CT; Slice 495/683

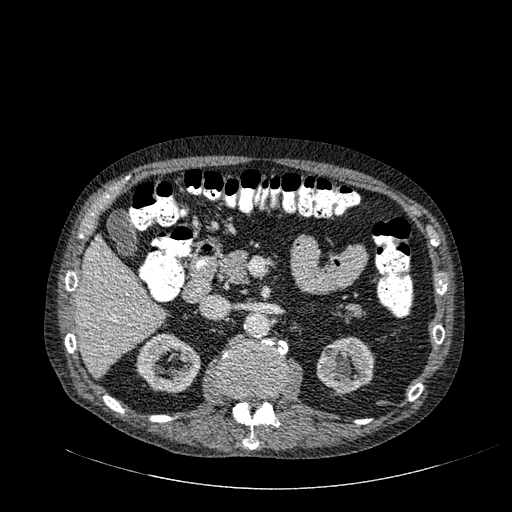 <segmentation>
  <liver>box=[77, 237, 165, 376]</liver>
  <kidney>box=[316, 337, 374, 395]; box=[135, 333, 200, 392]</kidney>
</segmentation>